FLAIR MR image.
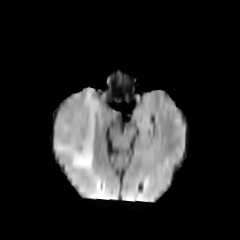
T1-weighted MR.
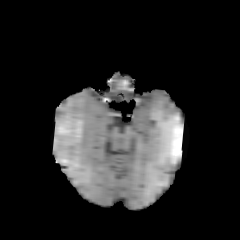
Post-contrast T1-weighted MRI.
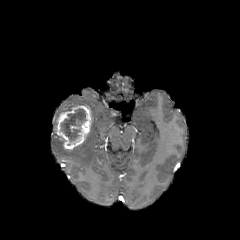
T2-weighted MR.
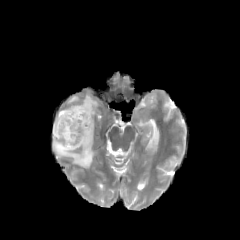
240x240
Enhancing tumor = bbox=[55, 105, 92, 149].
Non-enhancing tumor core = bbox=[60, 108, 86, 141].
Edema = bbox=[53, 89, 101, 169].